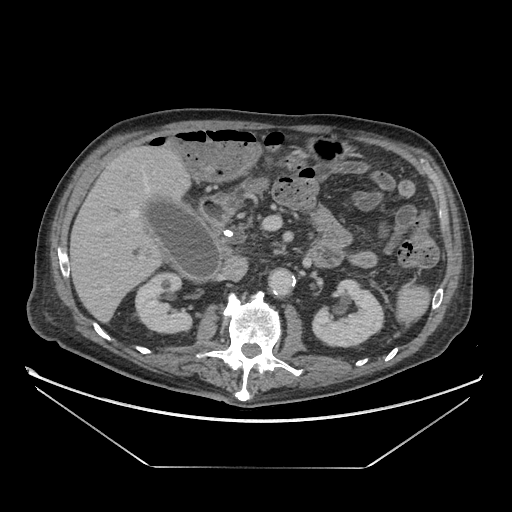 CT, Image size 512x512

- pancreas: (227, 222, 251, 244)